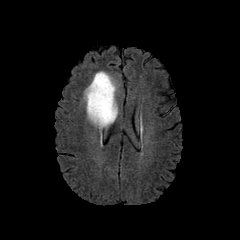
FLAIR magnetic resonance.
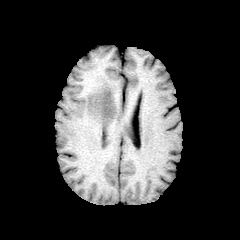
T1-weighted MRI.
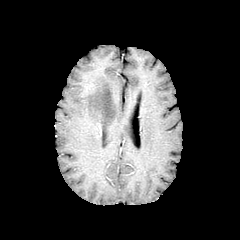
Post-contrast T1-weighted magnetic resonance.
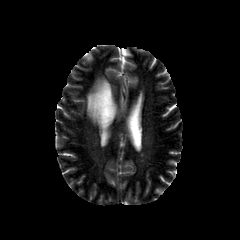
T2-weighted MRI.
The edema lies within [x1=81, y1=71, x2=118, y2=129].